Computed tomography | Slice index 56

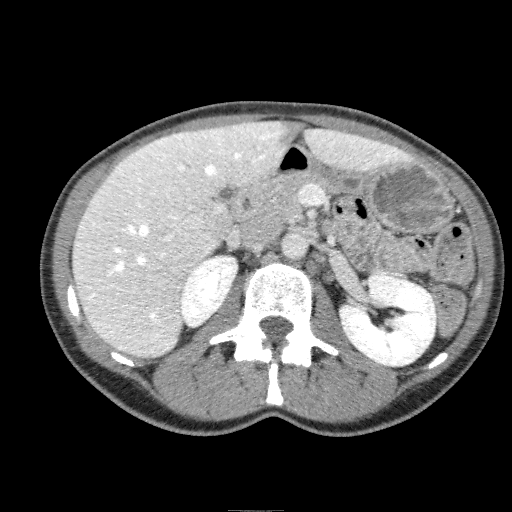

<segmentation>
  <liver_lesion>rect(277, 121, 302, 149); rect(198, 206, 230, 238)</liver_lesion>
  <liver>rect(72, 120, 285, 357); rect(295, 121, 410, 171)</liver>
  <kidney>rect(180, 256, 236, 326); rect(340, 275, 435, 365)</kidney>
</segmentation>